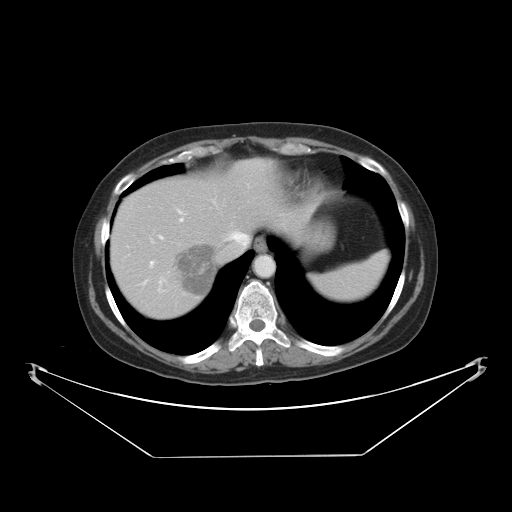
Abdomen, CT scan slice
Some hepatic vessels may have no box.
Annotated regions:
* liver tumor: 174, 245, 215, 297
* hepatic vessel: 178, 210, 182, 213; 159, 236, 162, 238; 150, 261, 153, 265; 180, 218, 182, 221; 160, 280, 161, 283